512x512, Abdomen, Field of view 375x375 mm, Slice 46/134, Computed tomography

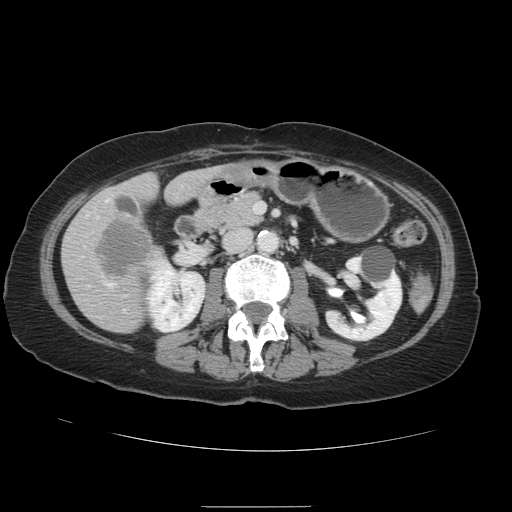

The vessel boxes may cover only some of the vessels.
2 hepatic vessel regions are located at left=105, top=200, right=107, bottom=202; left=106, top=283, right=111, bottom=287. The liver tumor appears at left=99, top=221, right=152, bottom=277.